512x512 px. Abdomen. CT image.

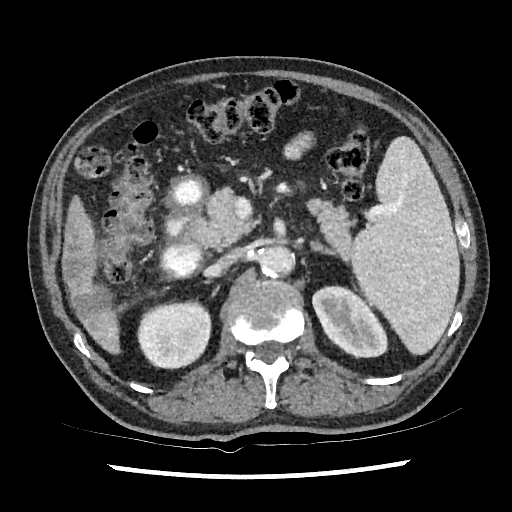 Findings:
• liver: <bbox>82, 306, 118, 351</bbox>, <bbox>65, 199, 108, 297</bbox>
• hepatic lesion: <bbox>63, 220, 94, 285</bbox>, <bbox>72, 288, 109, 331</bbox>
• kidney: <bbox>139, 303, 210, 367</bbox>, <bbox>312, 287, 386, 356</bbox>